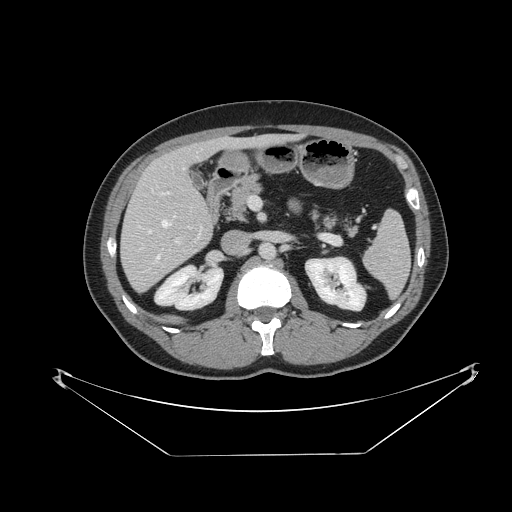 CT slice. Image size 512x512. Abdomen. <segmentation>
  <spleen>[x1=365, y1=211, x2=409, y2=296]</spleen>
</segmentation>